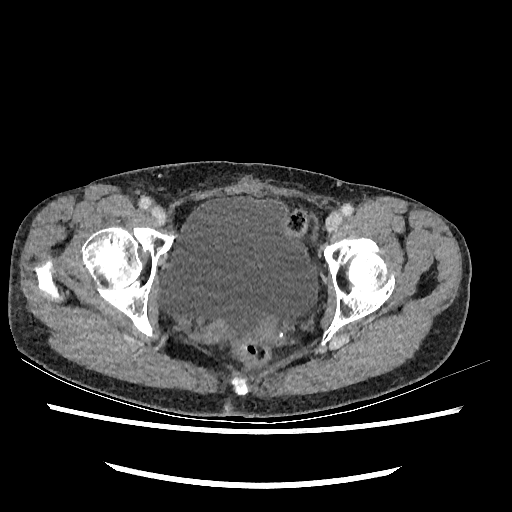 CT scan slice, Pelvis
{
  "urinary_bladder": [
    {"x1": 158, "y1": 195, "x2": 317, "y2": 340}
  ]
}